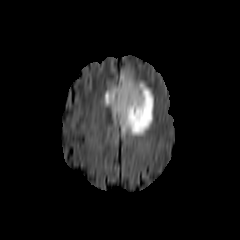
FLAIR MR image.
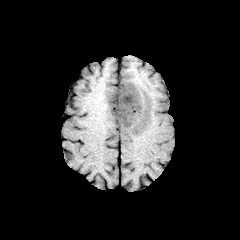
Same slice, T1-weighted MR image.
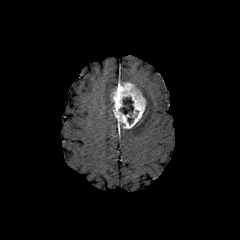
Post-contrast T1-weighted MRI of the same slice.
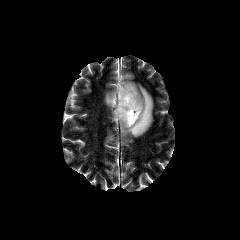
Same slice, T2-weighted magnetic resonance.
Head
<segmentation>
  <enhancing_tumor><box>110,79,145,128</box></enhancing_tumor>
  <edema><box>104,86,117,123</box>, <box>120,70,153,136</box></edema>
  <non-enhancing_tumor_core><box>120,97,134,124</box></non-enhancing_tumor_core>
</segmentation>